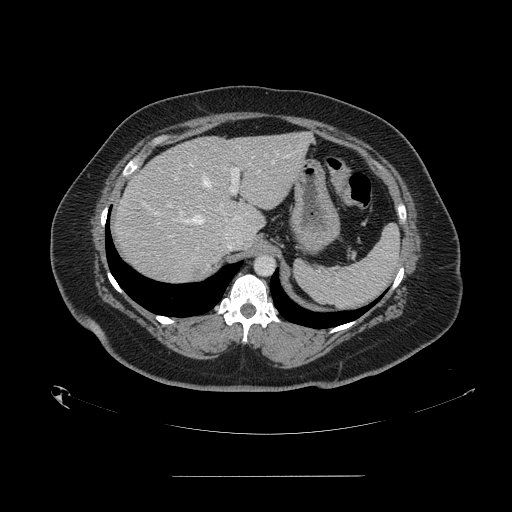
Image size 512x512. CT. Annotated regions:
• spleen: box=[294, 225, 399, 308]